Brain.
FLAIR MR image.
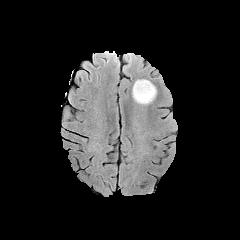
T1-weighted MR image.
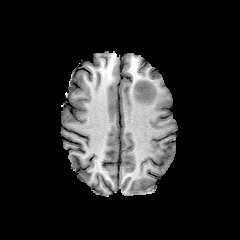
Post-contrast T1-weighted MR.
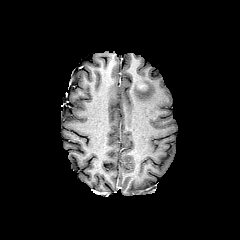
T2-weighted MRI.
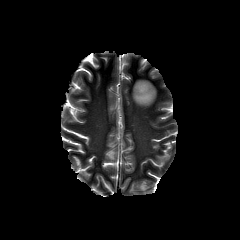
Segmented structures:
- non-enhancing tumor core: bbox(137, 83, 147, 92)
- edema: bbox(132, 79, 156, 105)